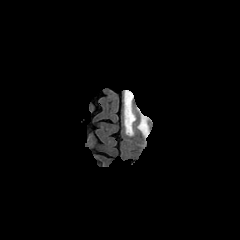
FLAIR MR.
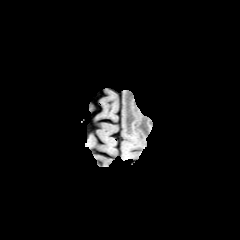
Same slice, T1-weighted MR.
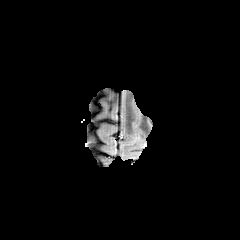
Post-contrast T1-weighted MR.
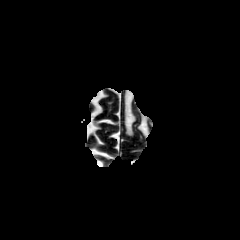
T2-weighted magnetic resonance.
Head. Image size 240x240.
The edema is at (123,90,152,142).